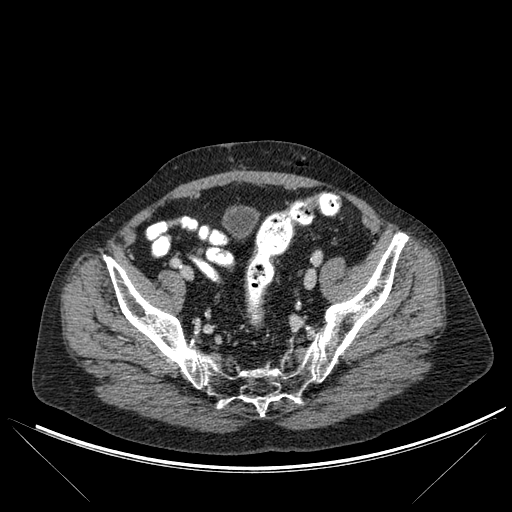
CT slice, 512x512 px
{
  "bone": [
    "left=103, top=232, right=407, bottom=416"
  ]
}